Field of view 240x240 mm, Slice 117/155
FLAIR MR.
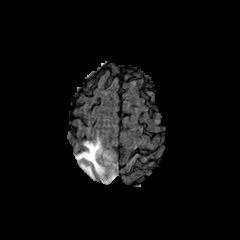
T1-weighted MR.
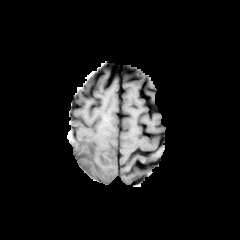
Post-contrast T1-weighted MR.
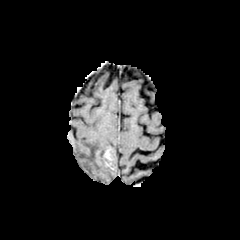
T2-weighted MRI.
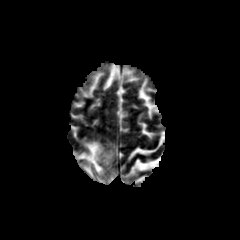
enhancing tumor: [96, 149, 114, 170] | edema: [75, 137, 116, 183]